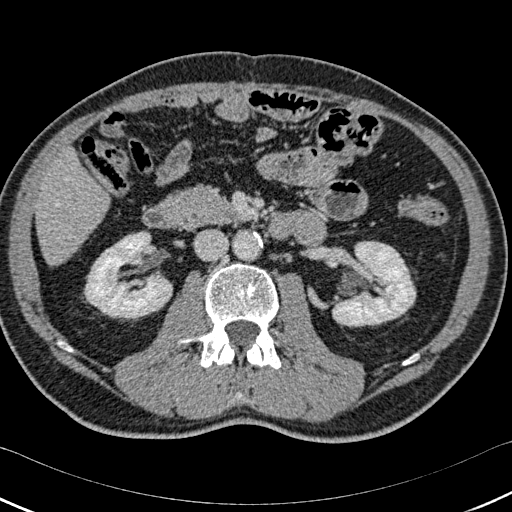

512x512, CT
The liver appears at (x1=35, y1=150, x2=110, y2=264). 3 bone regions are located at (x1=402, y1=354, x2=417, y2=364), (x1=58, y1=342, x2=72, y2=351), (x1=178, y1=264, x2=280, y2=368). 2 kidney regions are located at (x1=333, y1=242, x2=415, y2=325), (x1=85, y1=232, x2=171, y2=317).